FLAIR MR image.
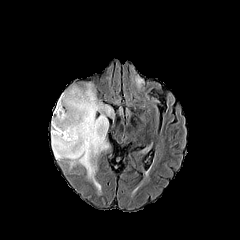
T1-weighted MRI.
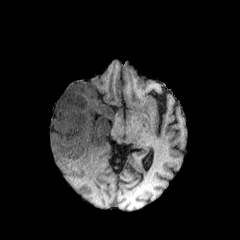
Post-contrast T1-weighted MR.
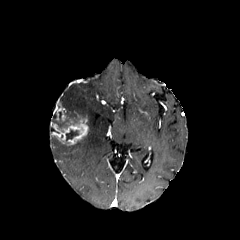
T2-weighted MR image.
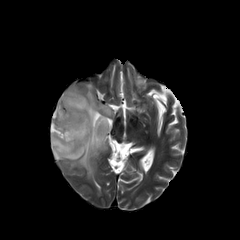
Head
Findings:
* non-enhancing tumor core: (left=52, top=109, right=69, bottom=125), (left=66, top=129, right=77, bottom=140)
* enhancing tumor: (left=50, top=110, right=89, bottom=145)
* edema: (left=51, top=82, right=115, bottom=190)